FLAIR MR.
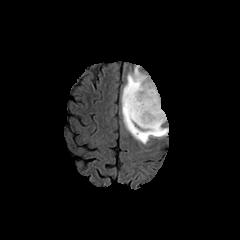
T1-weighted MR.
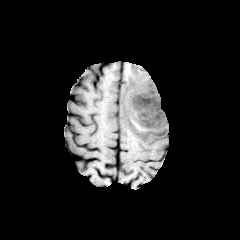
Post-contrast T1-weighted MR.
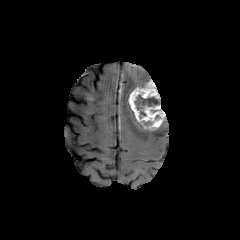
T2-weighted magnetic resonance.
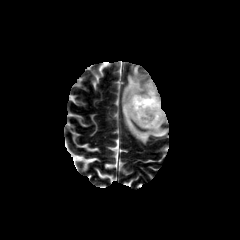
edema:
  - x1=120, y1=65, x2=168, y2=145
enhancing_tumor:
  - x1=128, y1=79, x2=166, y2=130
non-enhancing_tumor_core:
  - x1=135, y1=95, x2=160, y2=109